Image size 512x512; CT image; Slice 113 of 654

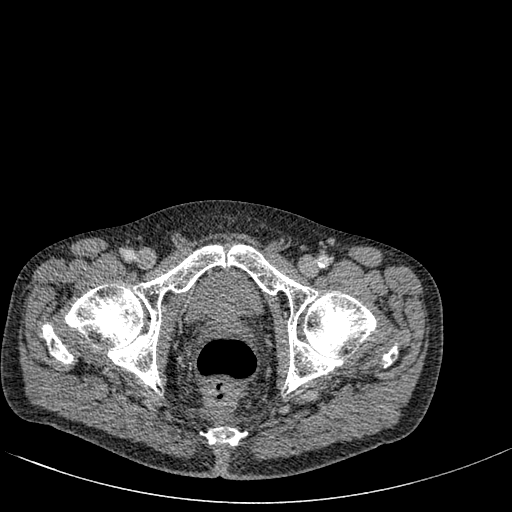 Annotated regions:
- urinary bladder: (x1=178, y1=266, x2=265, y2=325)